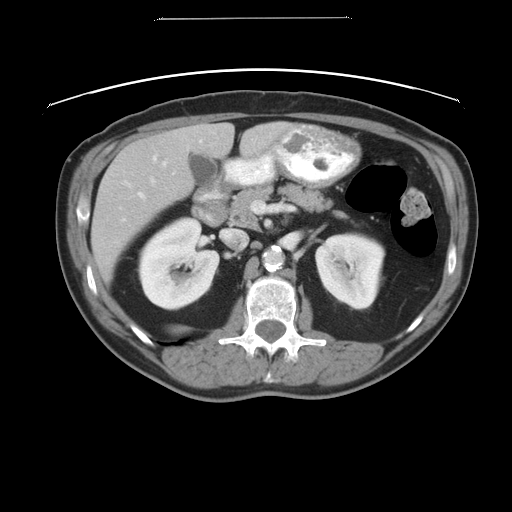

CT image. Liver.

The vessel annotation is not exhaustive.
5 hepatic vessel regions appear at x1=122 y1=218 x2=125 y2=220, x1=153 y1=155 x2=156 y2=160, x1=150 y1=177 x2=155 y2=184, x1=139 y1=192 x2=144 y2=197, x1=163 y1=161 x2=166 y2=165.